240x240 px. Brain. Field of view 240x240 mm.
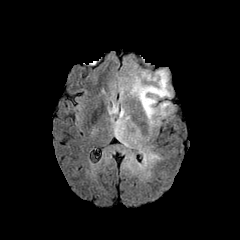
FLAIR MRI.
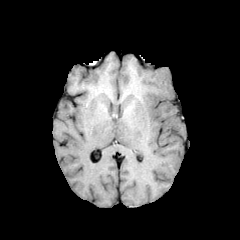
Same slice, T1-weighted MRI.
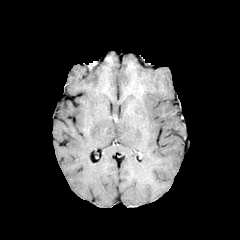
Post-contrast T1-weighted MR image.
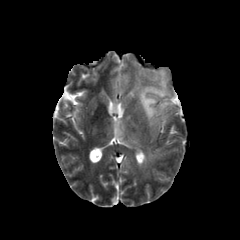
Same slice, T2-weighted magnetic resonance.
<segmentation>
  <edema>region(128, 69, 173, 127); region(115, 120, 124, 135)</edema>
  <non-enhancing_tumor_core>region(154, 70, 164, 89)</non-enhancing_tumor_core>
</segmentation>